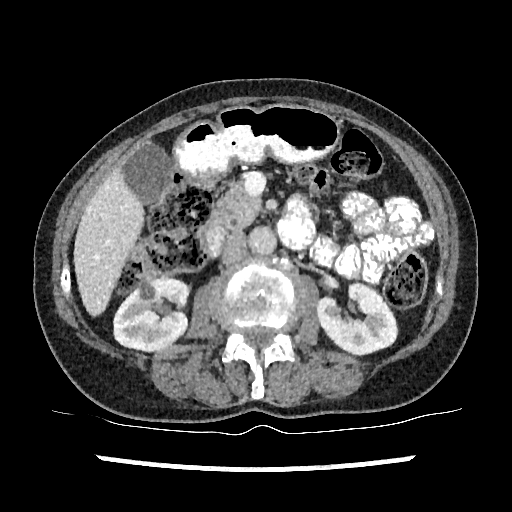

CT scan slice.

Liver: bounding box region(75, 171, 143, 315).
Kidney: bounding box region(114, 279, 188, 350); region(318, 284, 396, 353).